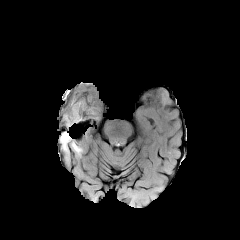
FLAIR MRI.
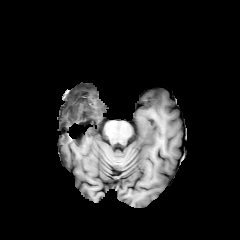
T1-weighted magnetic resonance of the same slice.
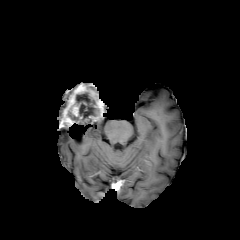
Post-contrast T1-weighted magnetic resonance.
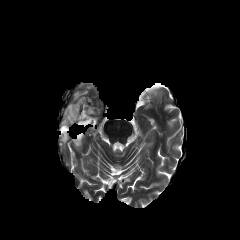
Same slice, T2-weighted magnetic resonance.
240x240 px. Brain.
Enhancing tumor — x1=62, y1=102, x2=81, y2=126.
Non-enhancing tumor core — x1=68, y1=90, x2=85, y2=116; x1=92, y1=94, x2=101, y2=113.
Edema — x1=60, y1=132, x2=81, y2=152; x1=76, y1=88, x2=98, y2=121.